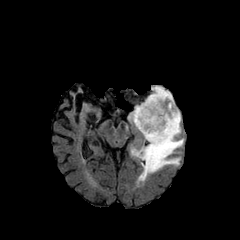
FLAIR MRI.
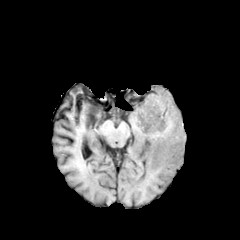
T1-weighted magnetic resonance of the same slice.
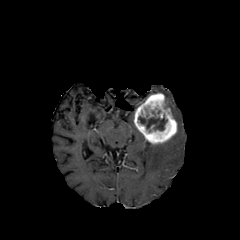
Same slice, post-contrast T1-weighted MRI.
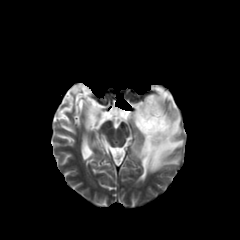
T2-weighted MR image.
Findings:
• edema: x1=130 y1=86 x2=184 y2=183, x1=127 y1=111 x2=134 y2=123
• non-enhancing tumor core: x1=146 y1=118 x2=166 y2=130
• enhancing tumor: x1=134 y1=92 x2=177 y2=145